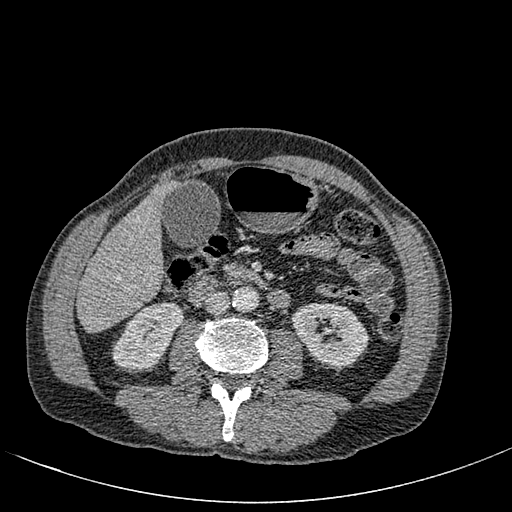

CT slice.

Liver at box(77, 188, 166, 330).
Kidney at box(112, 303, 183, 370); box(292, 302, 368, 367).